Liver | CT scan slice | 512x512 | Slice 346 of 647
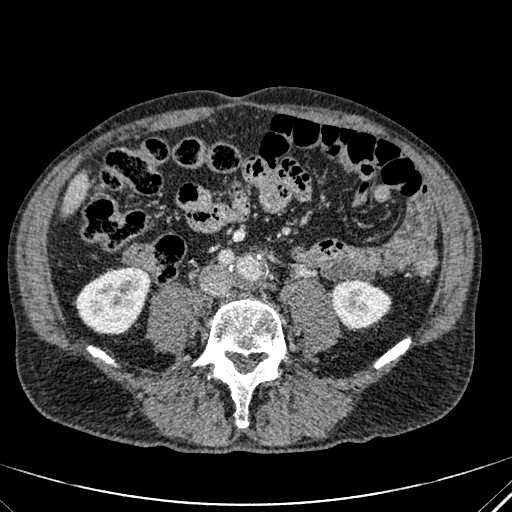
kidney: [77, 268, 149, 332], [333, 281, 389, 327] | liver: [64, 173, 87, 211]